240x240 | Head
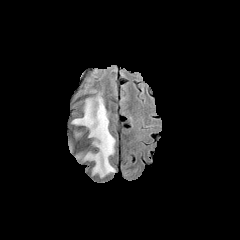
FLAIR MR image.
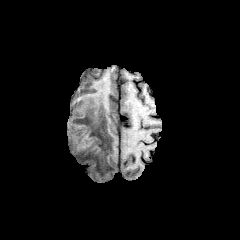
T1-weighted MR image.
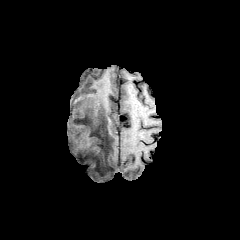
Post-contrast T1-weighted MRI of the same slice.
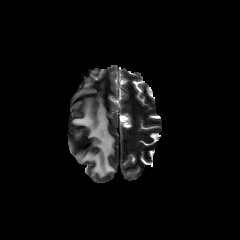
T2-weighted MR image.
<segmentation>
  <edema>72 96 115 177</edema>
</segmentation>